CT; Abdomen; 512x512 px; Field of view 360x360 mm; Slice index 69
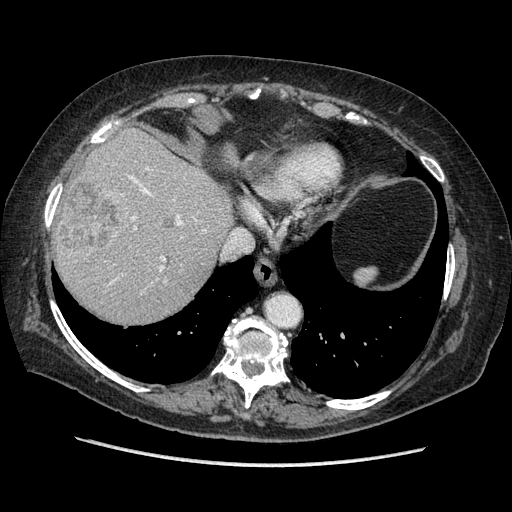

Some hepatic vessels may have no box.
hepatic vessel: (left=161, top=256, right=164, bottom=260), (left=159, top=262, right=164, bottom=269), (left=134, top=227, right=135, bottom=228), (left=132, top=178, right=147, bottom=192), (left=176, top=218, right=181, bottom=223), (left=132, top=217, right=135, bottom=220) | liver tumor: (left=58, top=182, right=121, bottom=250)